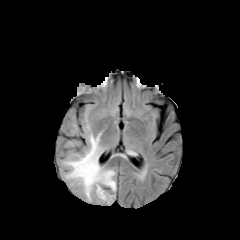
FLAIR MRI.
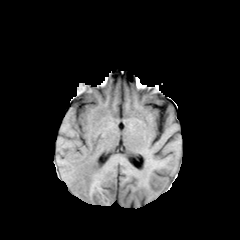
T1-weighted MR image.
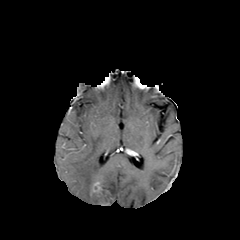
Post-contrast T1-weighted MR of the same slice.
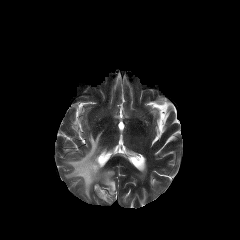
Same slice, T2-weighted MRI.
Brain
{"edema": ["71, 124, 78, 134", "63, 133, 116, 203"]}